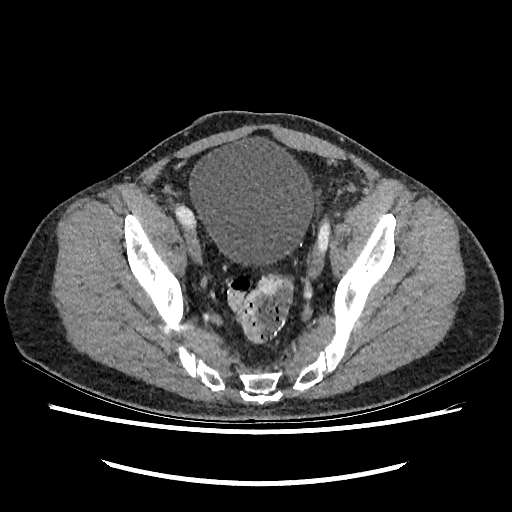 Pelvis, CT image, Image size 512x512
Annotated regions:
• urinary bladder: [189, 135, 314, 265]